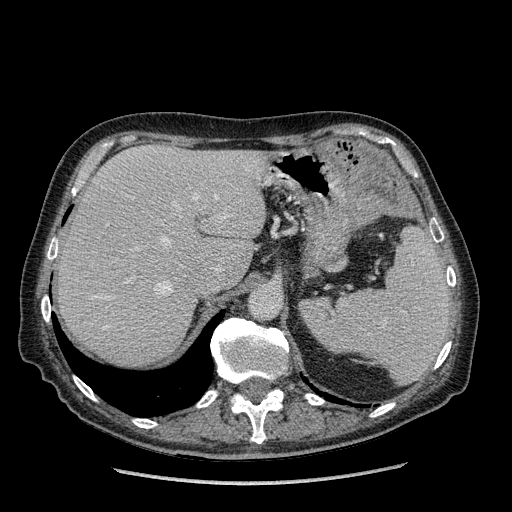 Abdomen | CT image
{"liver": ["58:145:269:367"]}